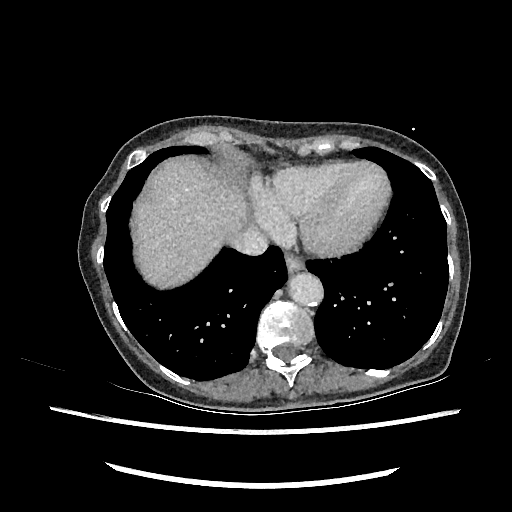

Abdomen | 512x512 px | CT image

Segmented structures:
- liver: 136,161,246,286